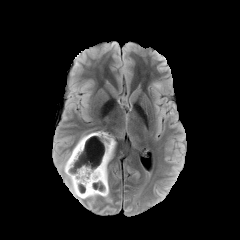
FLAIR magnetic resonance.
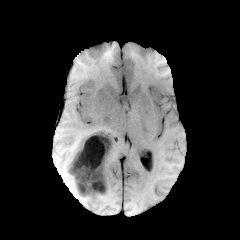
T1-weighted magnetic resonance.
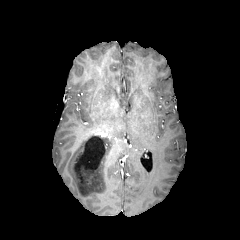
Post-contrast T1-weighted magnetic resonance of the same slice.
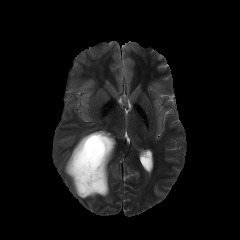
T2-weighted magnetic resonance of the same slice.
Image size 240x240
Enhancing tumor = bbox=[81, 130, 109, 139]; bbox=[103, 140, 113, 175].
Edema = bbox=[68, 174, 101, 198]; bbox=[103, 165, 108, 196]; bbox=[64, 140, 79, 173].
Non-enhancing tumor core = bbox=[66, 134, 113, 195].